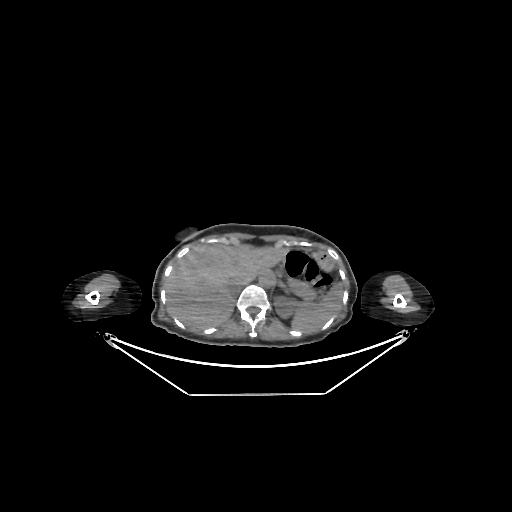 512x512; CT
The liver is at box=[164, 242, 282, 329]. The kidney is located at box=[274, 296, 297, 317].